CT image, Field of view 400x400 mm, Abdomen 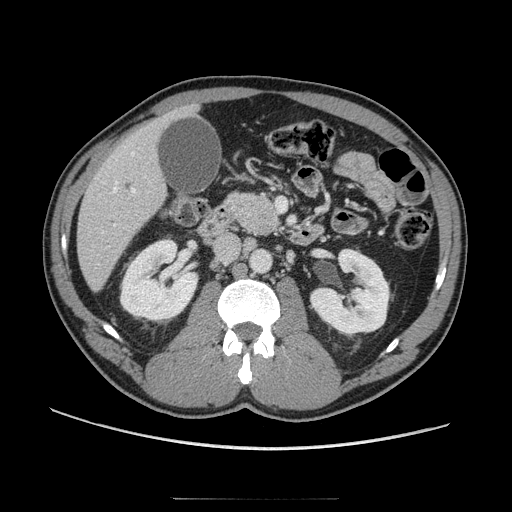 * pancreas: box=[223, 191, 279, 237]